Field of view 360 mm wide, 5.00 mm slice spacing | Image size 512x512 | CT image

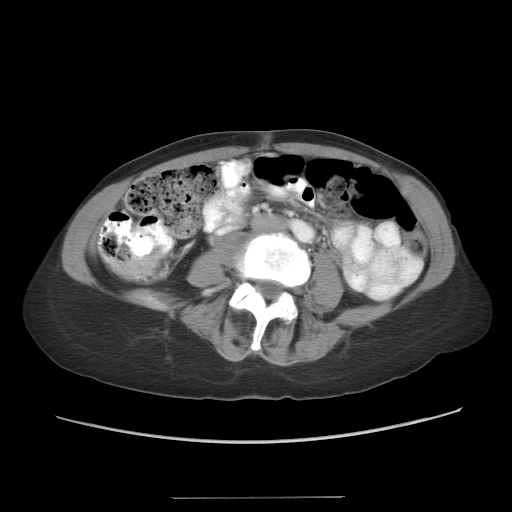

{
  "colon_tumor": [
    "110:245:164:280"
  ]
}